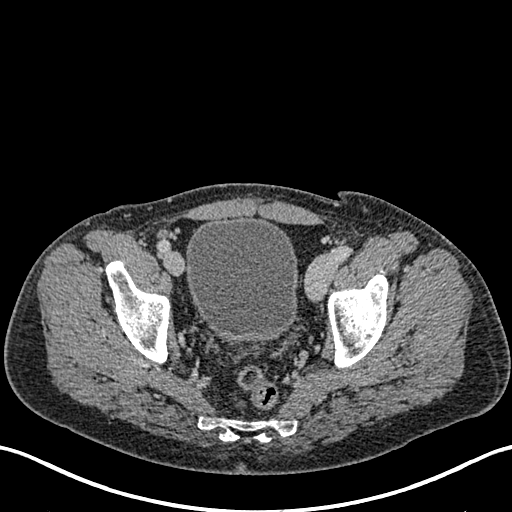 512x512 | CT image

urinary_bladder:
  - [185, 216, 297, 343]